Field of view 240x240 mm
FLAIR MR image.
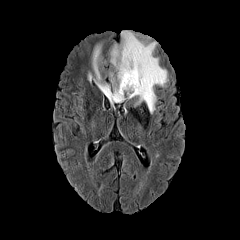
T1-weighted MR image.
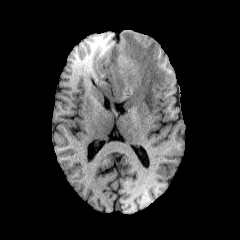
Post-contrast T1-weighted magnetic resonance.
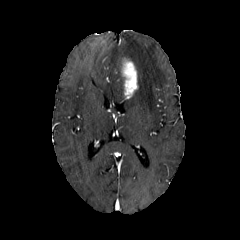
T2-weighted magnetic resonance.
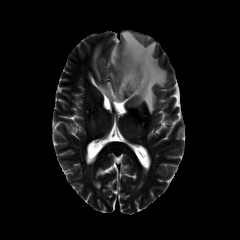
<segmentation>
  <edema>[93,30,167,113]</edema>
  <enhancing_tumor>[120,58,140,98]</enhancing_tumor>
</segmentation>